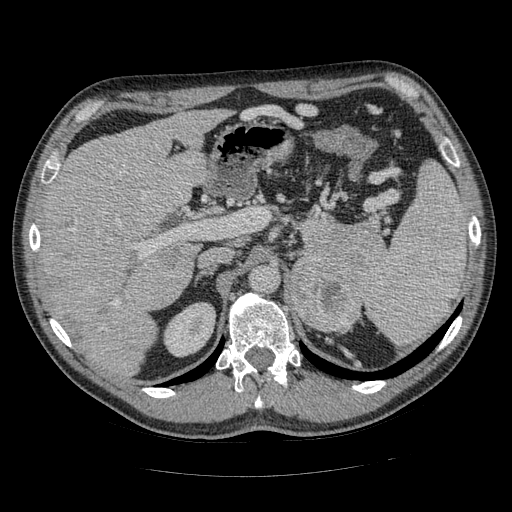

CT slice
The pancreas is at l=302, t=219, r=381, b=289. The pancreatic tumor is at l=292, t=253, r=361, b=332.